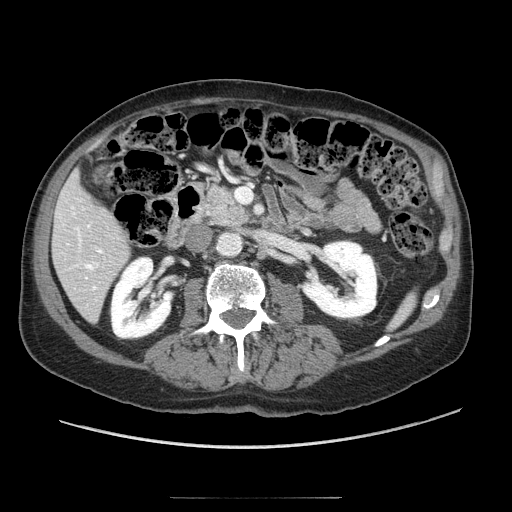

512x512 px, Abdomen, CT
The pancreatic tumor is at 211, 190, 232, 207. The pancreas appears at 206, 187, 247, 225.